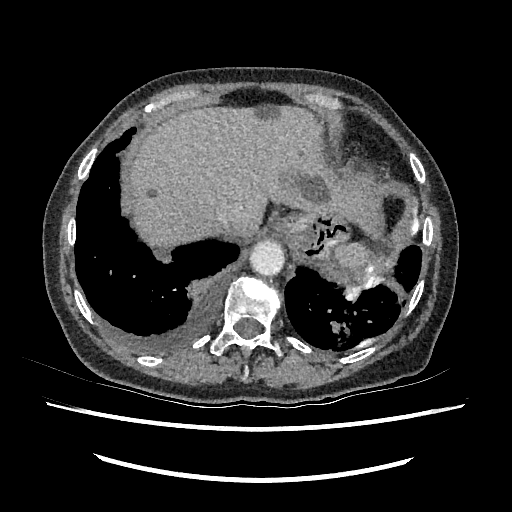
CT image | 512x512

Segmented structures:
• focal liver lesion: [x1=147, y1=189, x2=155, y2=198], [x1=256, y1=106, x2=276, y2=117], [x1=284, y1=169, x2=330, y2=203]
• liver: [x1=130, y1=106, x2=350, y2=249]